FLAIR MRI.
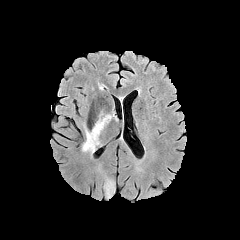
T1-weighted MR image.
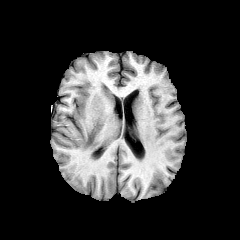
Post-contrast T1-weighted MR image.
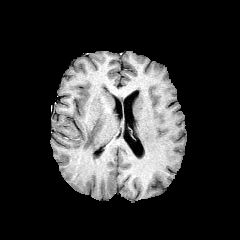
T2-weighted magnetic resonance.
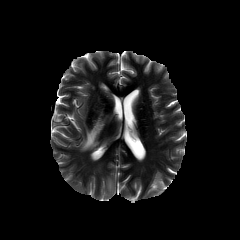
Brain
The edema is located at <bbox>81, 111, 115, 153</bbox>.